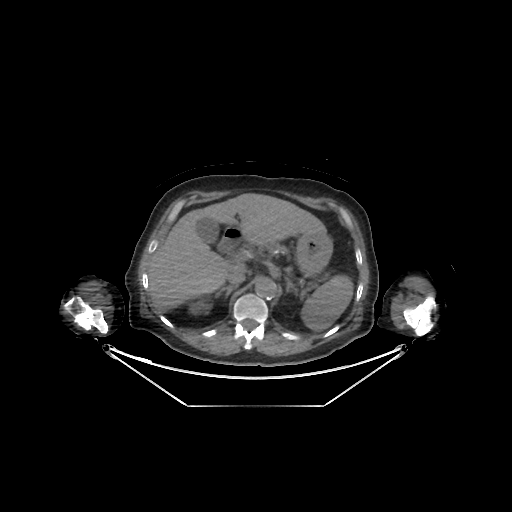

512x512. CT slice. Liver.

liver:
  - 146:194:324:313
kidney:
  - 190:294:211:313
bone:
  - 65:298:74:310
  - 357:284:362:300
  - 234:294:267:348
  - 203:330:215:336
  - 324:326:338:336
  - 142:274:147:288
  - 404:296:435:335
  - 161:316:172:327
  - 74:297:107:332